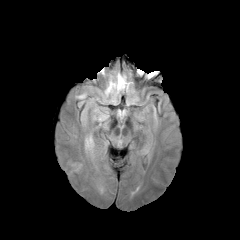
FLAIR MR image.
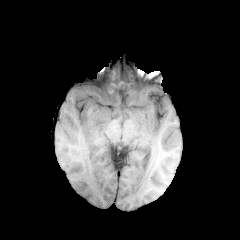
T1-weighted MR.
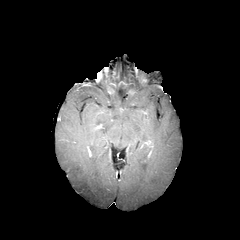
Same slice, post-contrast T1-weighted magnetic resonance.
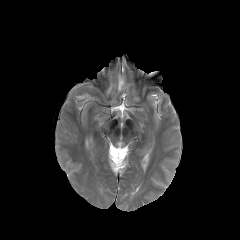
T2-weighted MRI.
Brain, 240x240 px
edema:
  - l=76, t=92, r=87, b=99
  - l=101, t=70, r=133, b=102
  - l=87, t=97, r=101, b=103
  - l=118, t=109, r=127, b=119